MR | Medial temporal lobe | Image size 35x50 | Slice 20 of 30
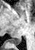

The posterior hippocampus lies within 8 38 21 44.